Head | Slice 102/155
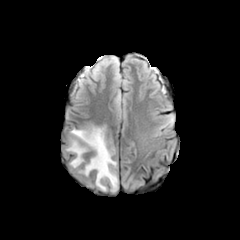
FLAIR MRI.
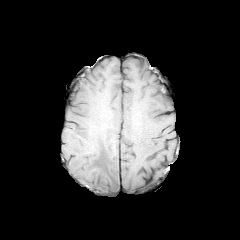
T1-weighted MRI of the same slice.
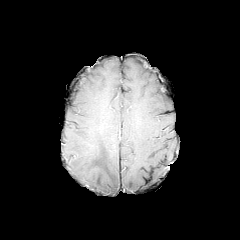
Post-contrast T1-weighted MRI.
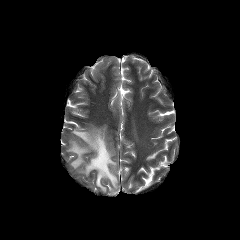
T2-weighted MR.
The edema is bounded by [67,125,118,192].